Field of view 240x240 mm, Slice 98 of 155
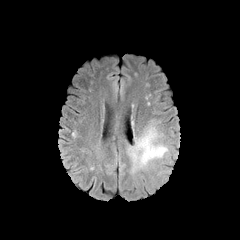
FLAIR MR image.
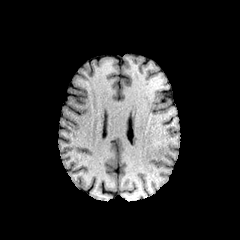
T1-weighted MR.
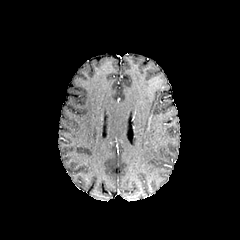
Same slice, post-contrast T1-weighted MR image.
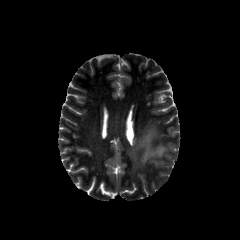
T2-weighted MRI of the same slice.
edema: {"x1": 127, "y1": 121, "x2": 167, "y2": 172}